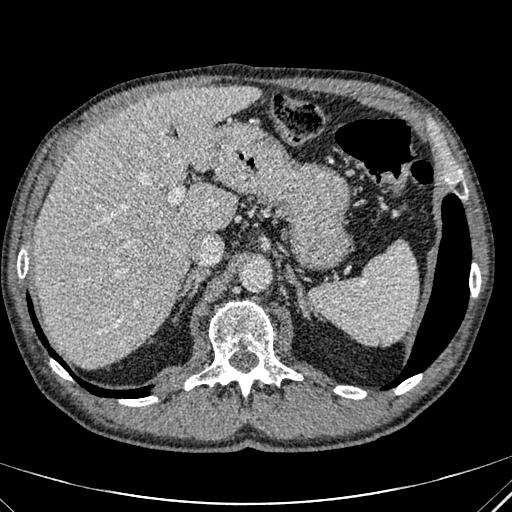
Liver. CT slice.
Segmented structures:
* liver: (35, 86, 260, 366)